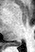

Magnetic resonance | Medial temporal lobe

Segmented structures:
• posterior hippocampus: (9,41,21,46)